512x512 px | Computed tomography

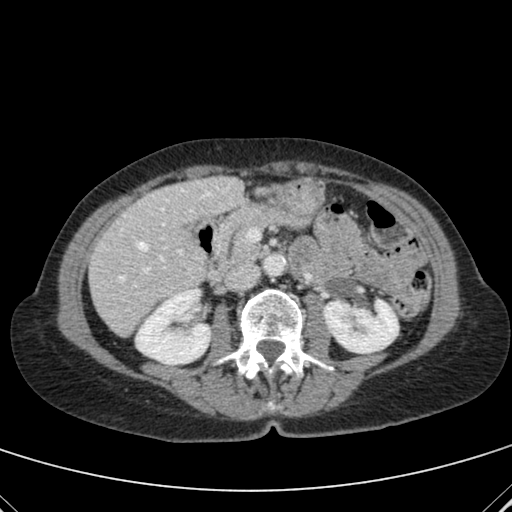
kidney:
  - l=136, t=289, r=209, b=364
  - l=325, t=300, r=397, b=352
liver:
  - l=89, t=176, r=245, b=332